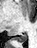

37x48 px | MR image | Hippocampus
Posterior hippocampus = [11, 35, 27, 42].